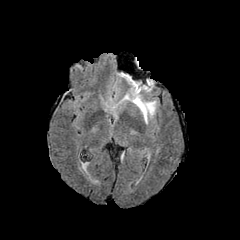
FLAIR MR.
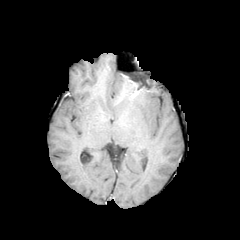
T1-weighted MR image of the same slice.
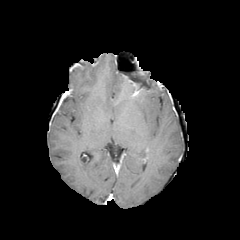
Post-contrast T1-weighted MR.
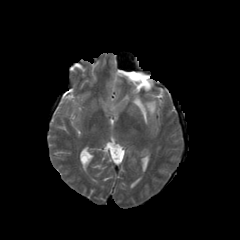
T2-weighted MR.
{
  "enhancing_tumor": [
    "(128, 80, 141, 95)"
  ],
  "edema": [
    "(118, 73, 157, 124)"
  ]
}